Brain; Field of view 240 mm wide, 1.00 mm slice spacing
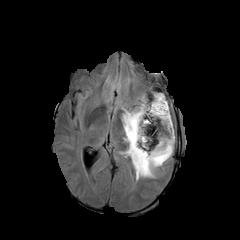
FLAIR magnetic resonance.
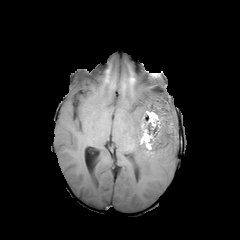
T1-weighted MR image.
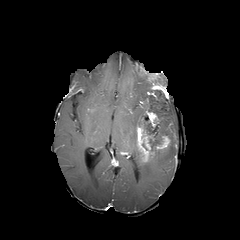
Same slice, post-contrast T1-weighted MR image.
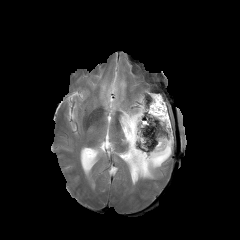
T2-weighted MR image.
Edema = bbox=[102, 76, 175, 182].
Non-enhancing tumor core = bbox=[126, 109, 166, 161].
Enhancing tumor = bbox=[136, 128, 146, 142]; bbox=[140, 148, 149, 161]; bbox=[156, 136, 169, 148].